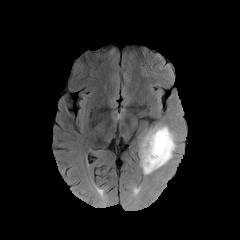
FLAIR MRI.
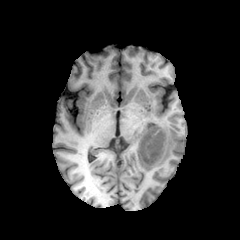
T1-weighted MR image of the same slice.
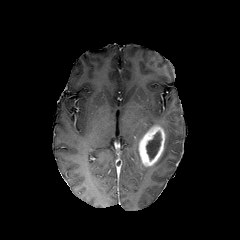
Post-contrast T1-weighted MRI of the same slice.
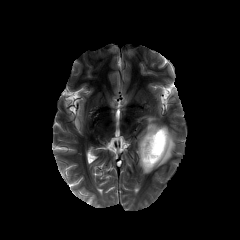
Same slice, T2-weighted MR image.
Brain
Annotated regions:
- enhancing tumor: <bbox>138, 125, 165, 166</bbox>
- non-enhancing tumor core: <bbox>146, 131, 161, 160</bbox>
- edema: <bbox>138, 123, 177, 175</bbox>